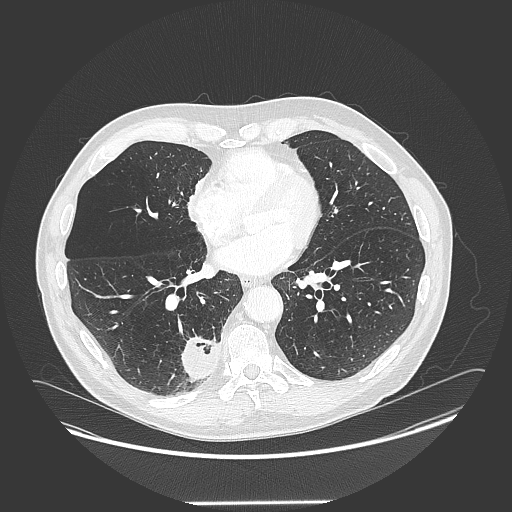 512x512 px, Computed tomography, Thorax

The lung tumor is at box(182, 337, 221, 381).